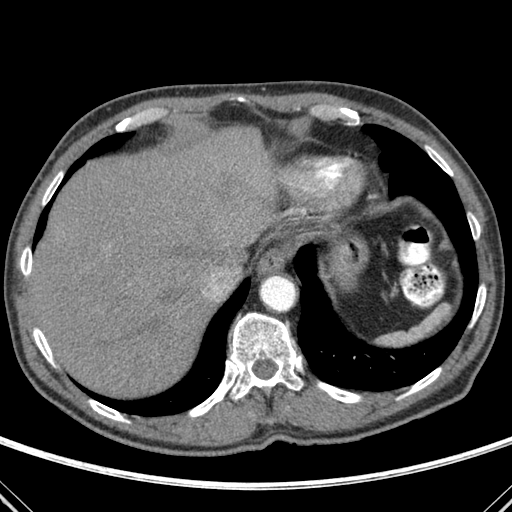 CT
10 bone regions appear at 468 213 480 239, 20 247 32 276, 88 400 128 422, 472 285 485 323, 317 382 360 402, 426 146 453 175, 42 171 62 204, 33 328 53 365, 404 368 441 395, 189 313 302 417. The liver is located at 31 126 275 398. 3 lung regions appear at 294 124 476 391, 36 133 132 241, 76 278 250 416.